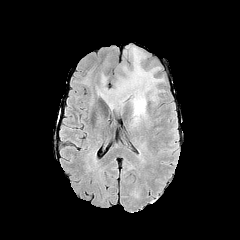
FLAIR magnetic resonance.
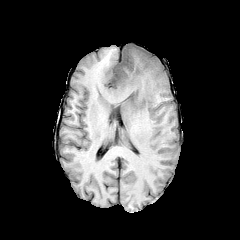
T1-weighted MR image of the same slice.
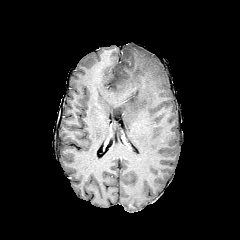
Post-contrast T1-weighted MR.
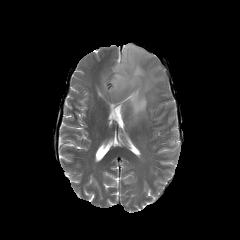
T2-weighted MRI.
Brain.
The edema is at bbox=[104, 46, 164, 124].